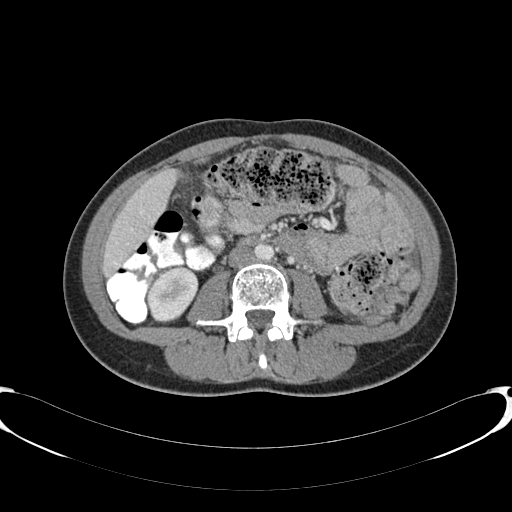 CT slice

{"liver": ["194:157:208:163", "102:169:176:276"], "kidney": ["148:269:197:319"]}